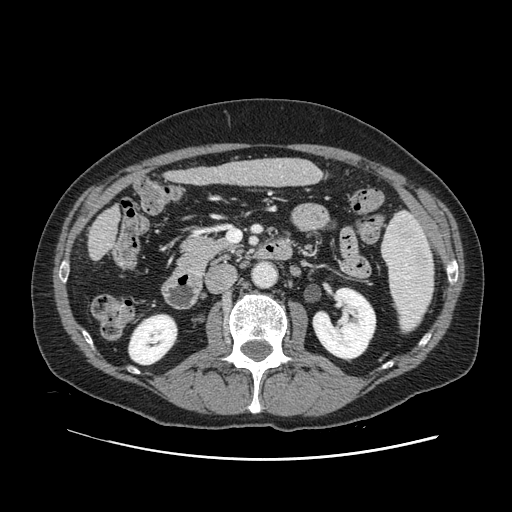
Abdomen; CT scan slice

Pancreas = [176,236,231,277].